CT scan slice | Liver | Slice 145 of 178
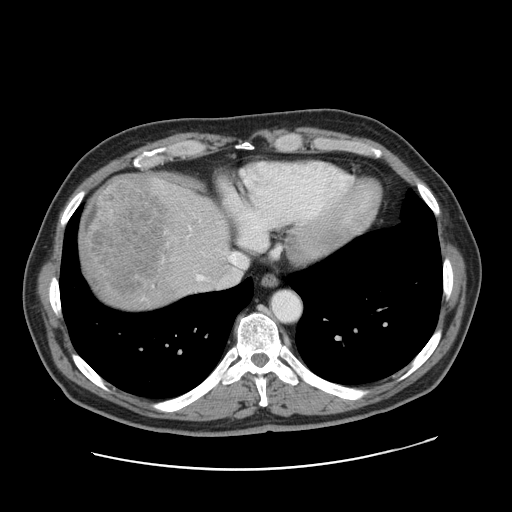
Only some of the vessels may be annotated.
liver_tumor:
  - bbox=[82, 175, 165, 293]
hepatic_vessel:
  - bbox=[189, 227, 190, 229]
  - bbox=[165, 230, 166, 232]
  - bbox=[217, 284, 220, 288]